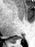 Hippocampus; Magnetic resonance

Posterior hippocampus: [x1=9, y1=35, x2=23, y2=42].